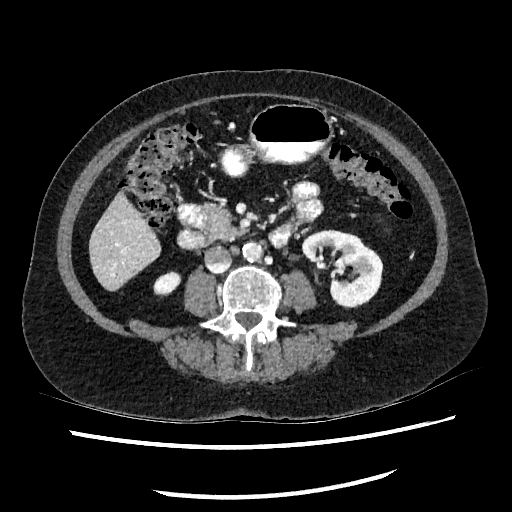

CT.

Liver at left=89, top=192, right=159, bottom=289.
Kidney at left=155, top=273, right=178, bottom=292; left=303, top=231, right=381, bottom=306.